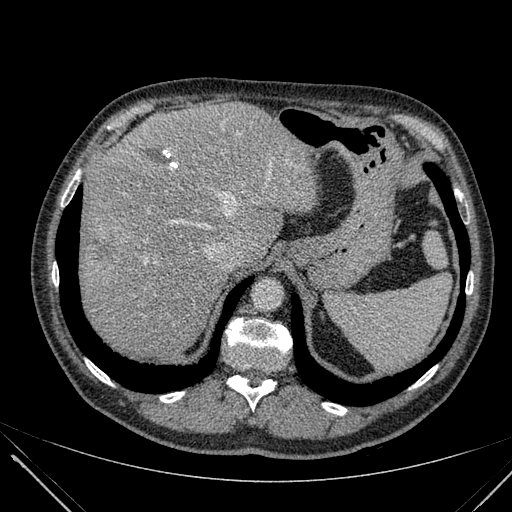 CT scan slice, 512x512
Focal liver lesion = <box>97,240,110,257</box>, <box>145,148,176,164</box>.
Liver = <box>80,103,317,360</box>.